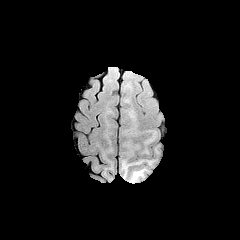
FLAIR MR.
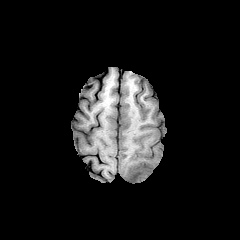
T1-weighted MR.
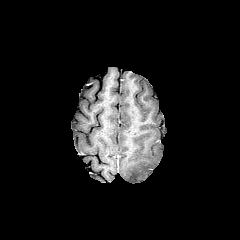
Same slice, post-contrast T1-weighted magnetic resonance.
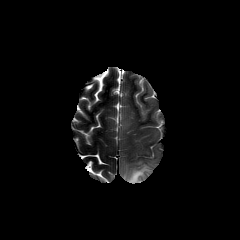
T2-weighted MRI.
The edema is located at 124 166 148 182.